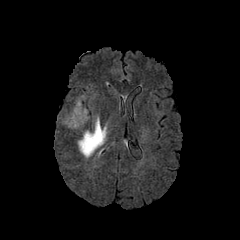
FLAIR MR image.
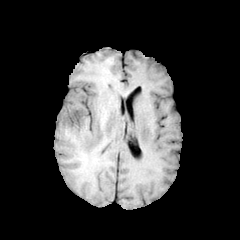
T1-weighted MR image.
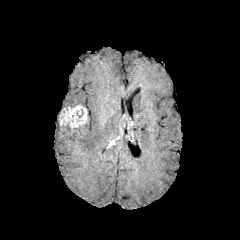
Post-contrast T1-weighted MR image.
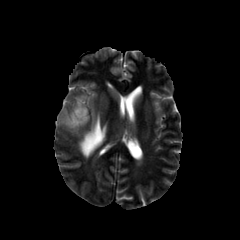
T2-weighted magnetic resonance of the same slice.
Brain
Segmented structures:
- edema: x1=77 y1=114 x2=107 y2=158
- enhancing tumor: x1=59 y1=105 x2=87 y2=127